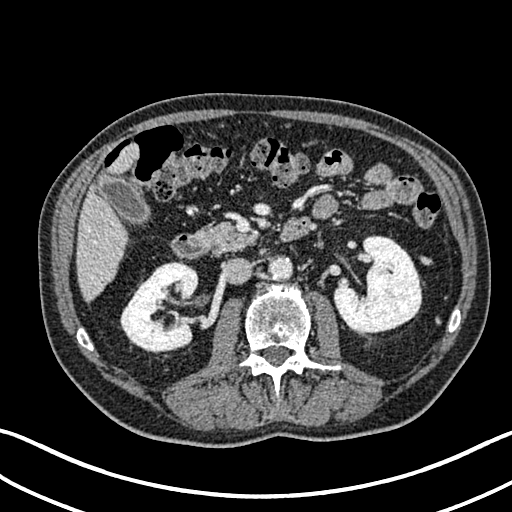
CT slice

Annotated regions:
- liver: rect(77, 185, 126, 301); rect(107, 144, 139, 172)
- kidney: rect(121, 263, 197, 351); rect(334, 237, 421, 332)